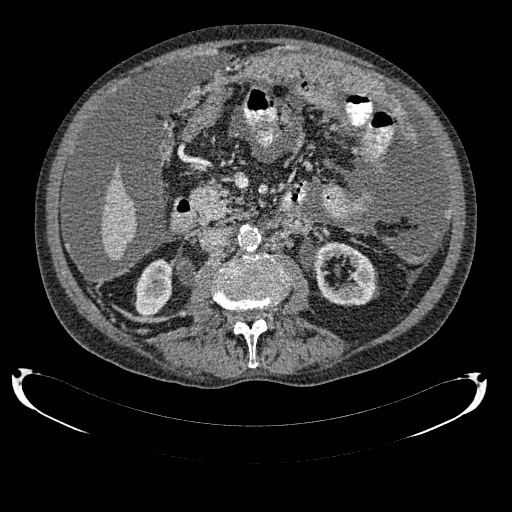

CT
{
  "liver": [
    "[101,166,136,260]"
  ],
  "kidney": [
    "[136,259,171,317]",
    "[315,242,375,304]"
  ]
}